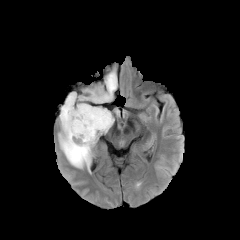
FLAIR MRI.
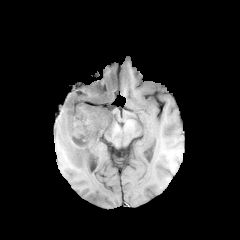
T1-weighted MRI of the same slice.
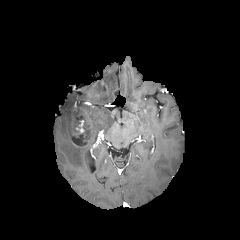
Post-contrast T1-weighted MRI.
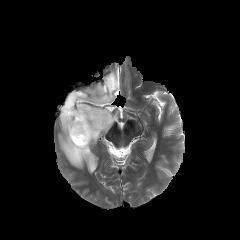
T2-weighted MR image of the same slice.
Head
The enhancing tumor is located at region(76, 120, 84, 133). 2 edema regions appear at region(90, 108, 114, 132); region(59, 72, 117, 171). The non-enhancing tumor core is bounded by region(71, 102, 103, 146).